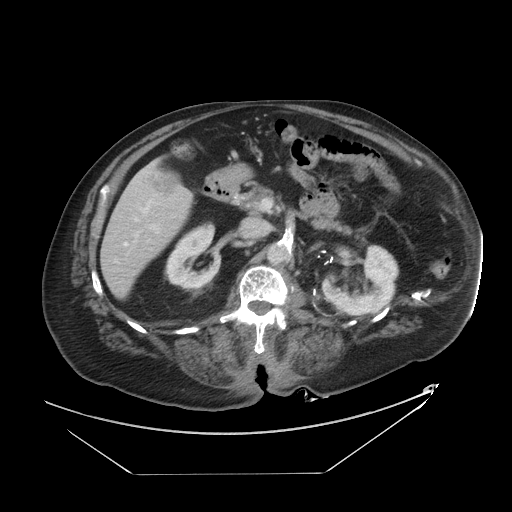
512x512 px, Liver, CT slice
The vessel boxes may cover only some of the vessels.
{
  "liver_tumor": [
    "x1=140, y1=170, x2=181, y2=196"
  ]
}